FLAIR MRI.
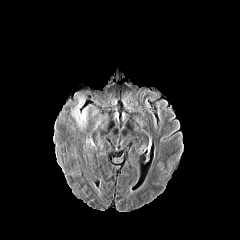
T1-weighted MRI.
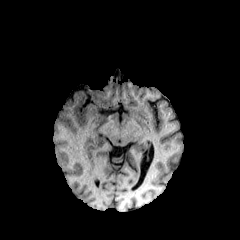
Post-contrast T1-weighted MRI.
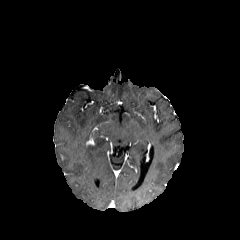
T2-weighted MR image.
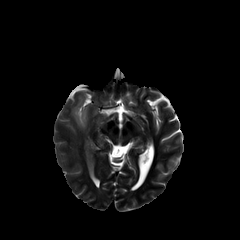
Brain. 240x240 px.
The edema is located at (x1=75, y1=100, x2=86, y2=125).